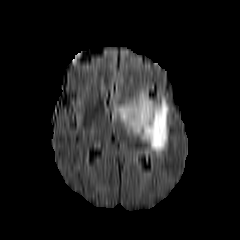
FLAIR magnetic resonance.
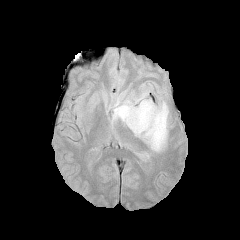
Same slice, T1-weighted MRI.
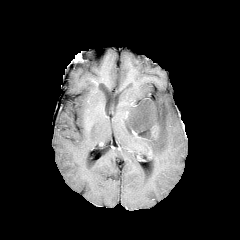
Same slice, post-contrast T1-weighted MRI.
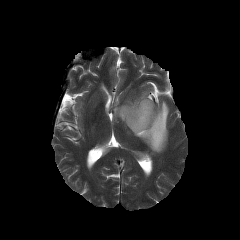
T2-weighted magnetic resonance of the same slice.
The edema is bounded by x1=112 y1=91 x2=169 y2=157.